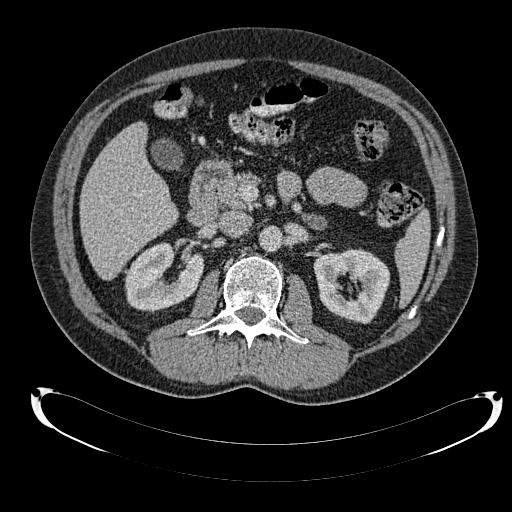 Image size 512x512; CT image; Liver

The liver appears at x1=80 y1=122 x2=177 y2=278. 2 kidney regions are bounded by x1=126 y1=243 x2=203 y2=310, x1=314 y1=250 x2=389 y2=322.